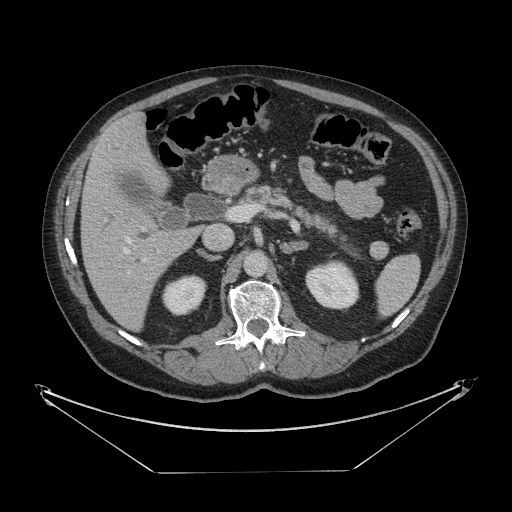
CT scan slice
The pancreas is bounded by (247,186,334,234).